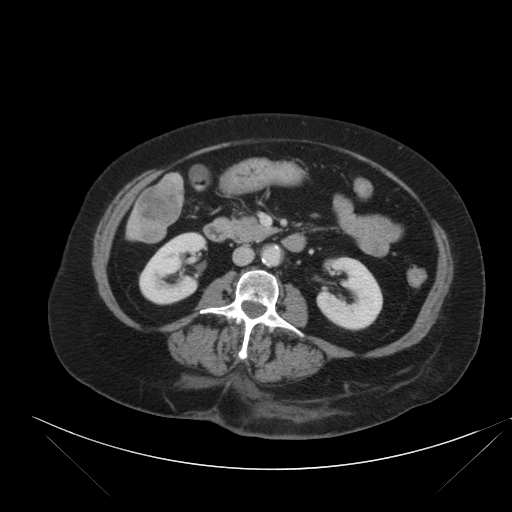 CT image. Abdomen. 512x512 px.
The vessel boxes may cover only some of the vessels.
Segmented structures:
* liver tumor: bbox=[135, 181, 183, 243]